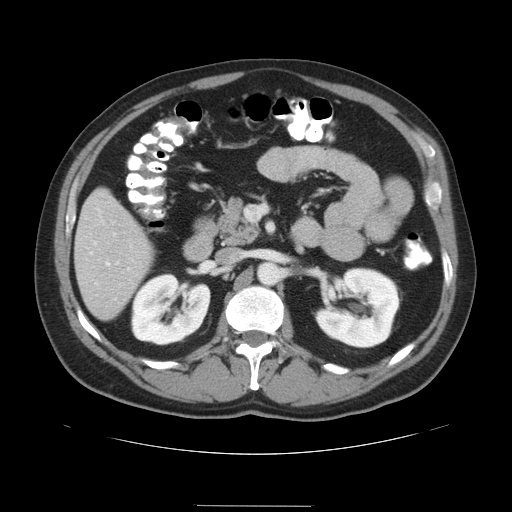
CT slice
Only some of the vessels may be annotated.
{
  "hepatic_vessel": [
    "<box>117,262,119,264</box>",
    "<box>112,222,113,223</box>",
    "<box>114,299,116,300</box>",
    "<box>94,242,96,244</box>",
    "<box>128,269,129,270</box>",
    "<box>106,262,109,265</box>",
    "<box>95,282,97,284</box>",
    "<box>90,252,92,255</box>",
    "<box>113,234,115,235</box>"
  ]
}